FLAIR MR image.
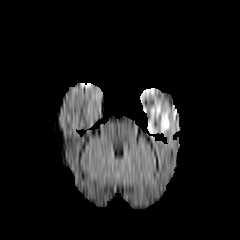
T1-weighted MRI.
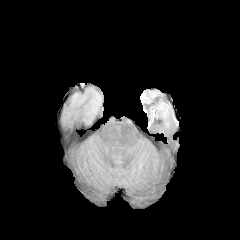
Post-contrast T1-weighted MR image.
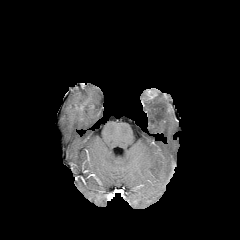
T2-weighted MRI.
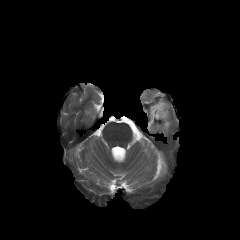
240x240.
Edema at [x1=148, y1=99, x2=169, y2=132].